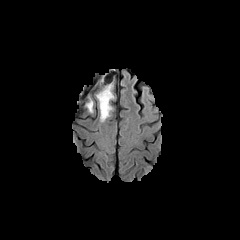
FLAIR MR image.
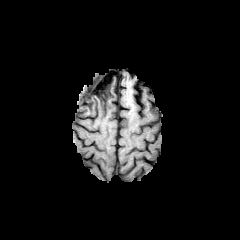
T1-weighted magnetic resonance.
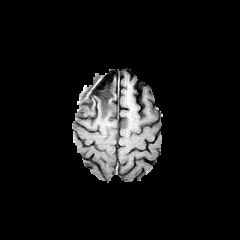
Post-contrast T1-weighted MR of the same slice.
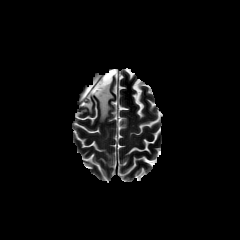
Same slice, T2-weighted MR image.
Head
{"edema": ["region(86, 94, 99, 118)", "region(98, 82, 113, 118)"], "non-enhancing_tumor_core": ["region(92, 78, 109, 95)", "region(84, 94, 95, 109)"]}